FLAIR MRI.
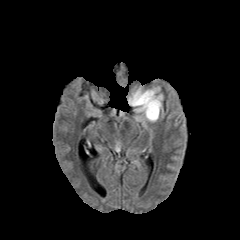
T1-weighted MR.
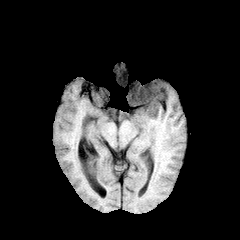
Post-contrast T1-weighted magnetic resonance.
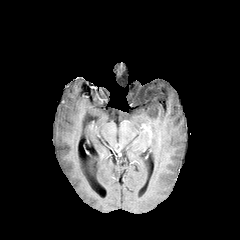
T2-weighted MR image.
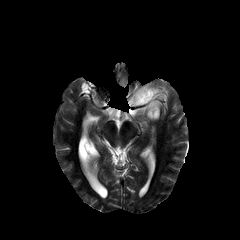
The edema is located at bbox=[128, 82, 165, 121].